240x240; Slice index 54; Image width 240 mm
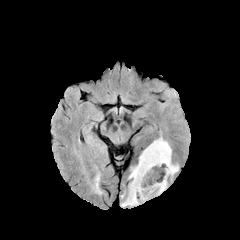
FLAIR MR.
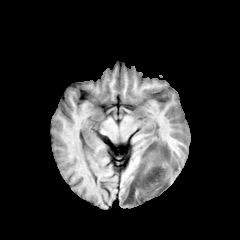
T1-weighted MR image.
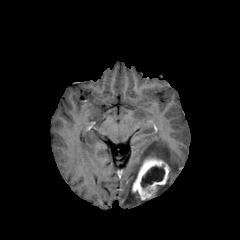
Post-contrast T1-weighted magnetic resonance.
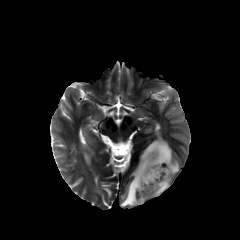
T2-weighted MR image.
Enhancing tumor: bounding box bbox=[131, 157, 170, 200].
Non-enhancing tumor core: bounding box bbox=[141, 165, 164, 186].
Edema: bounding box bbox=[156, 180, 168, 195]; bbox=[121, 137, 178, 206].